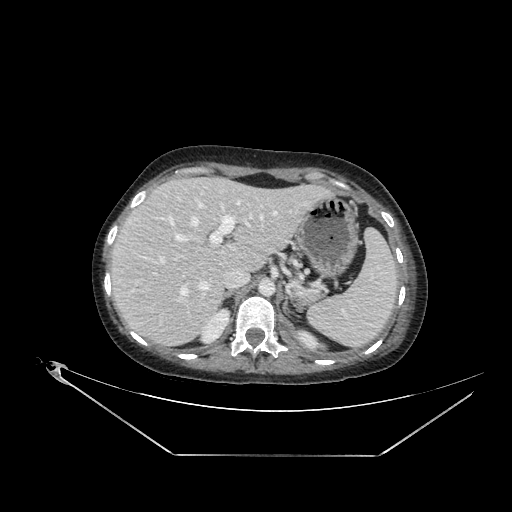

CT. Image size 512x512. <segmentation>
  <kidney>299, 332, 317, 348; 201, 309, 228, 342</kidney>
  <liver>112, 181, 319, 341</liver>
</segmentation>